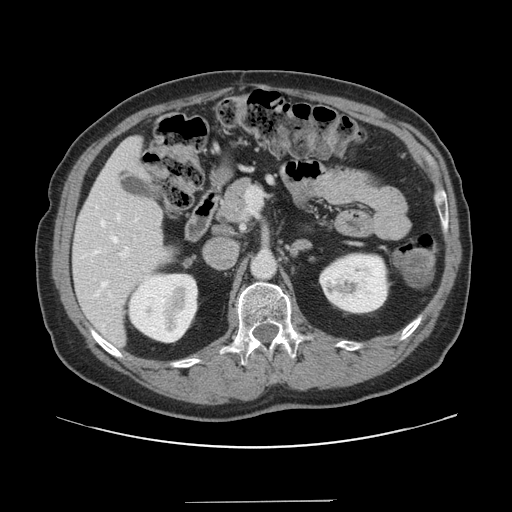

512x512, CT slice
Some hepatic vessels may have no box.
Segmented structures:
• hepatic vessel: (x1=246, y1=189, x2=260, y2=212), (x1=101, y1=220, x2=104, y2=226), (x1=119, y1=246, x2=129, y2=257), (x1=111, y1=236, x2=117, y2=242), (x1=117, y1=214, x2=119, y2=219), (x1=101, y1=282, x2=106, y2=286)